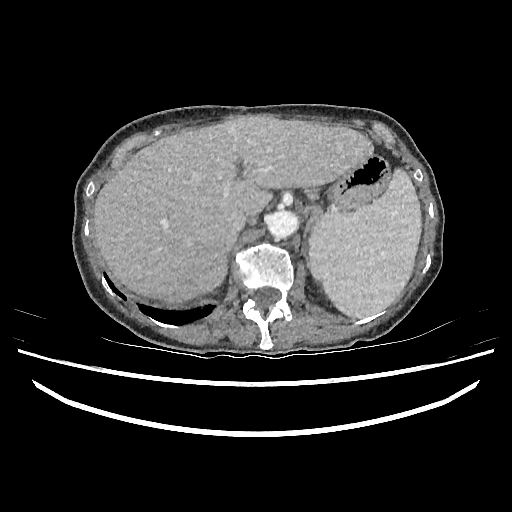 CT image. Liver. Segmented structures:
* liver: box=[95, 116, 371, 300]